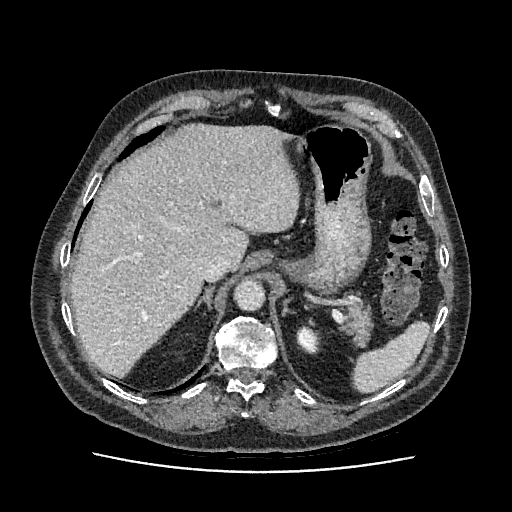
Computed tomography
Kidney: <box>299,329,314,351</box>.
Liver: <box>72,123,298,377</box>.